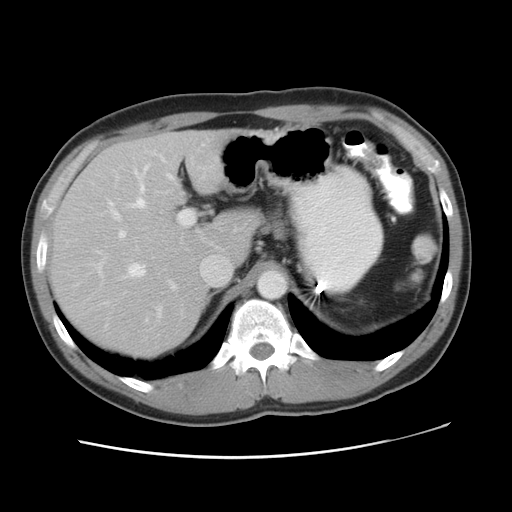
Abdomen | CT scan slice
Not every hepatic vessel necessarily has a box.
hepatic vessel: region(125, 263, 145, 276); region(144, 164, 148, 169); region(108, 200, 119, 219); region(96, 263, 101, 274); region(129, 181, 146, 208); region(118, 229, 125, 238); region(167, 174, 172, 177); region(103, 253, 107, 257); region(158, 307, 161, 314); region(200, 262, 203, 274); region(135, 171, 141, 178); region(170, 282, 175, 287)